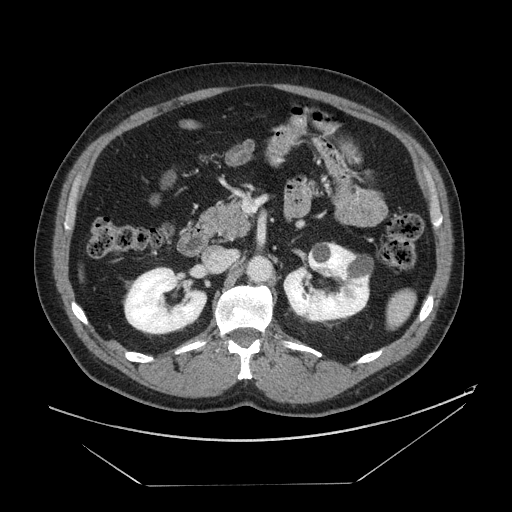

CT scan slice

The pancreas is at {"x1": 196, "y1": 201, "x2": 249, "y2": 238}.